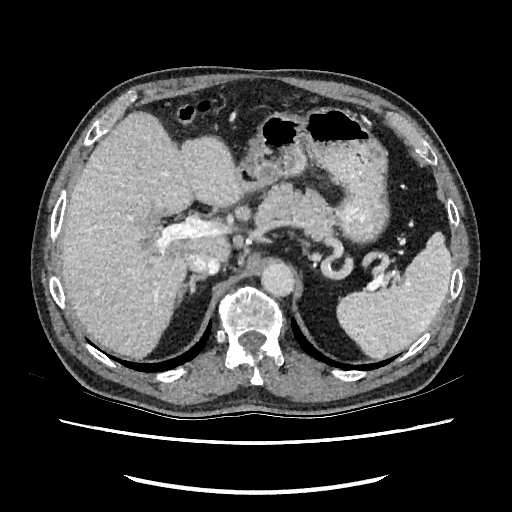
CT

{"liver": [{"x1": 63, "y1": 114, "x2": 240, "y2": 357}], "hepatic_lesion": [{"x1": 138, "y1": 210, "x2": 167, "y2": 246}, {"x1": 166, "y1": 243, "x2": 179, "y2": 257}]}